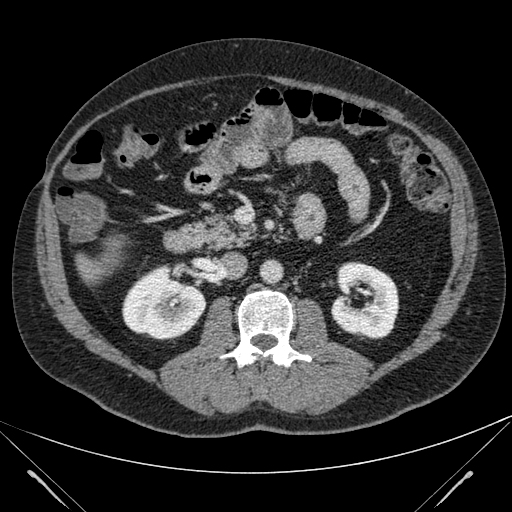

Computed tomography, Liver
<segmentation>
  <liver>rect(76, 255, 105, 281)</liver>
  <kidney>rect(123, 267, 204, 338); rect(332, 263, 397, 337)</kidney>
</segmentation>